FLAIR MR image.
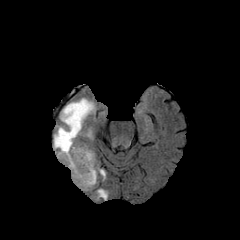
T1-weighted MRI.
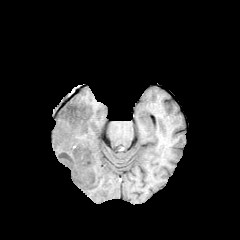
Post-contrast T1-weighted MR image.
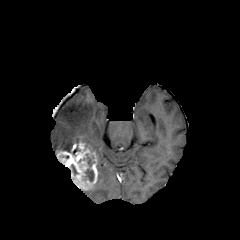
T2-weighted MRI.
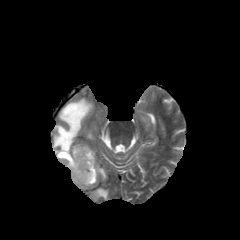
Brain.
The enhancing tumor appears at 56:143:98:190. 3 edema regions are bounded by 91:187:108:200, 53:97:94:151, 97:161:106:179. The non-enhancing tumor core lies within 85:169:93:181.